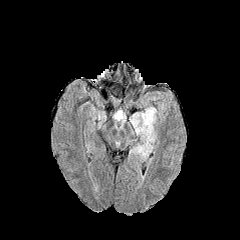
FLAIR MR.
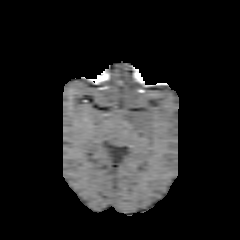
T1-weighted magnetic resonance.
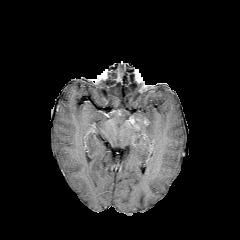
Same slice, post-contrast T1-weighted MRI.
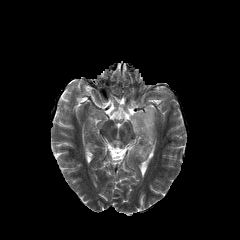
T2-weighted MR image of the same slice.
240x240 px
enhancing_tumor:
  - bbox(128, 113, 150, 136)
edema:
  - bbox(129, 102, 166, 162)
  - bbox(112, 109, 126, 132)